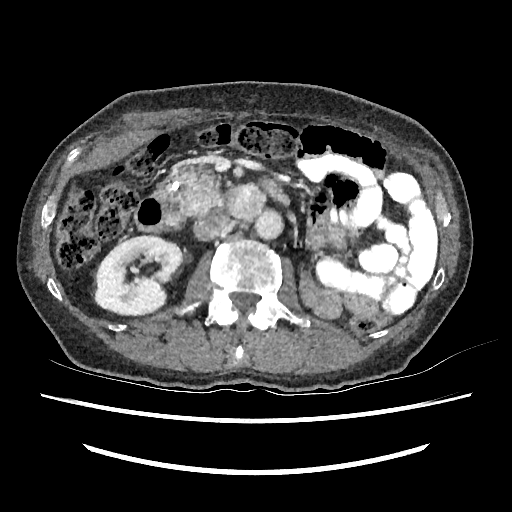 CT scan slice.

kidney:
  - x1=96, y1=236, x2=181, y2=314